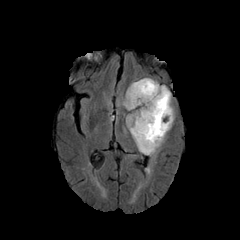
FLAIR MR.
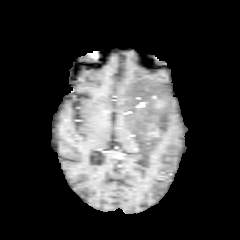
T1-weighted MR image of the same slice.
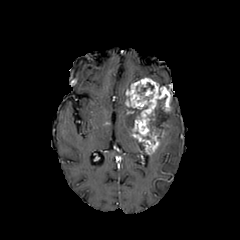
Post-contrast T1-weighted magnetic resonance.
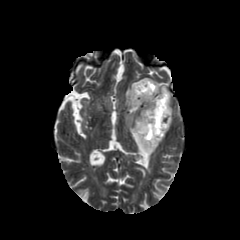
T2-weighted MRI of the same slice.
2 non-enhancing tumor core regions appear at left=141, top=95, right=170, bottom=139; left=136, top=85, right=153, bottom=111. The enhancing tumor appears at left=126, top=78, right=170, bottom=153. The edema is at left=122, top=92, right=175, bottom=158.